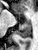

Medial temporal lobe, Magnetic resonance, 38x50 px
anterior_hippocampus:
  - 24:19:29:22
posterior_hippocampus:
  - 16:23:30:38